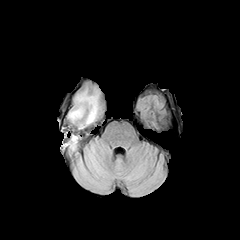
FLAIR MRI.
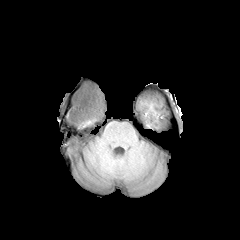
T1-weighted MR image of the same slice.
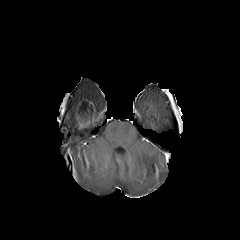
Post-contrast T1-weighted magnetic resonance.
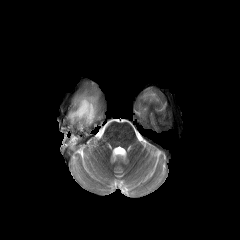
T2-weighted MR image of the same slice.
Edema = (64, 135, 78, 155), (68, 90, 102, 129).
Non-enhancing tumor core = (76, 99, 95, 117).